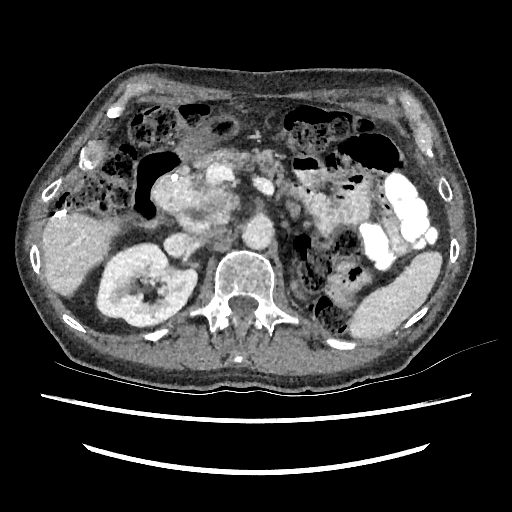

Abdomen. CT scan slice.

{
  "liver": [
    "box(42, 214, 117, 295)"
  ],
  "kidney": [
    "box(97, 244, 196, 326)"
  ]
}